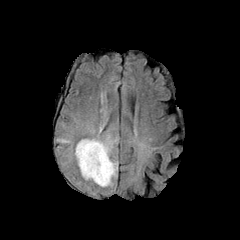
FLAIR MR image.
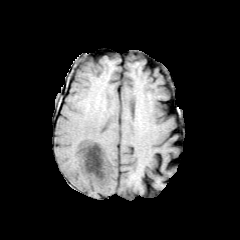
Same slice, T1-weighted MR.
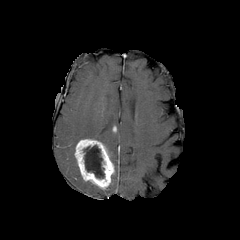
Post-contrast T1-weighted magnetic resonance.
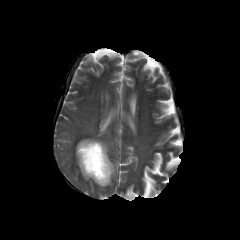
Same slice, T2-weighted magnetic resonance.
Image size 240x240
The enhancing tumor is at left=75, top=139, right=114, bottom=188. The non-enhancing tumor core is bounded by left=82, top=145, right=104, bottom=178. 2 edema regions are located at left=54, top=104, right=120, bottom=189; left=85, top=180, right=103, bottom=195.